FLAIR MR.
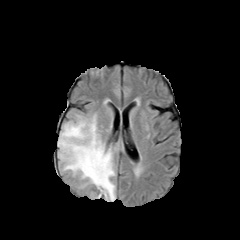
T1-weighted MR image.
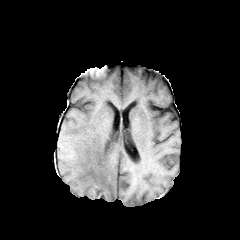
Post-contrast T1-weighted MR.
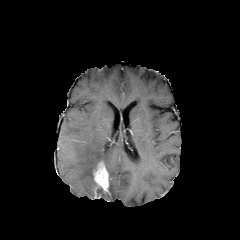
T2-weighted MR image.
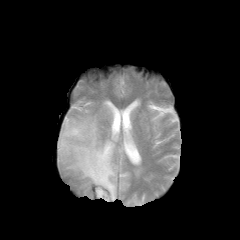
The non-enhancing tumor core is at (97, 188, 107, 195). The edema is bounded by (58, 114, 119, 201). The enhancing tumor appears at (93, 162, 108, 192).